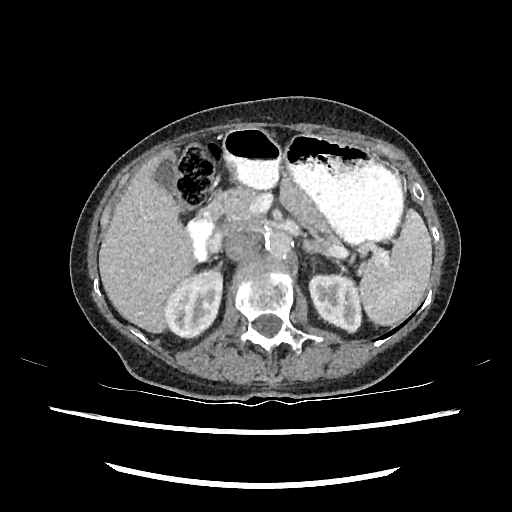 Abdomen. CT. {"liver": ["[99,149,193,331]"], "kidney": ["[310,276,360,329]", "[165,272,221,336]"]}